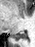

Magnetic resonance. 35x47 px.

The posterior hippocampus is at <box>12,31,26,40</box>.